Liver | Computed tomography
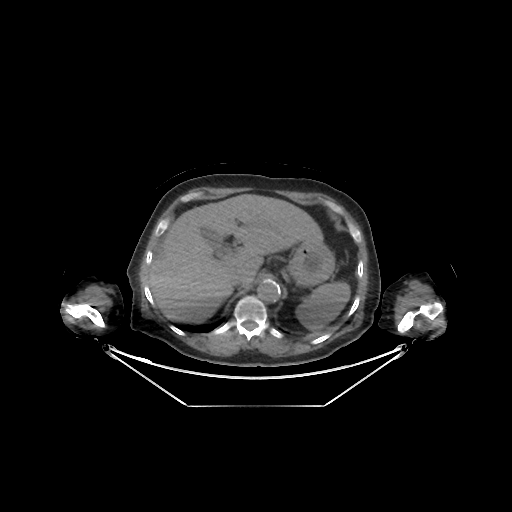 Bone = 349 298 358 314, 171 326 184 334, 66 304 104 327, 358 262 362 277, 214 325 227 333, 146 251 151 263, 145 286 152 303, 235 297 267 340, 156 223 166 234, 398 302 442 332, 312 335 329 343.
Lung = 173 317 225 332.
Liver = 148 195 322 323.